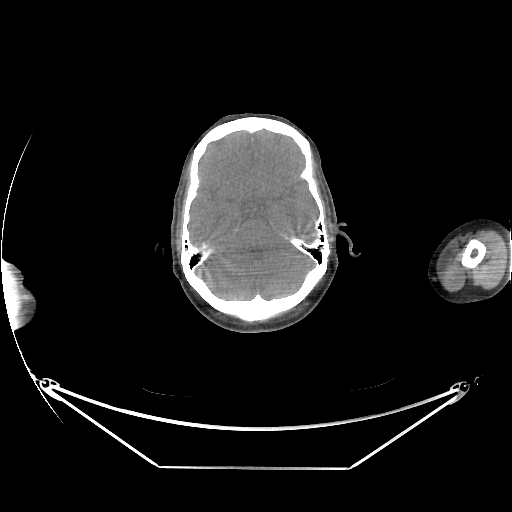 CT, Brain
The brain is located at (187,129,319,300).